FLAIR magnetic resonance.
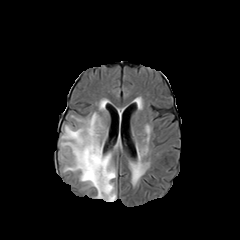
T1-weighted MR.
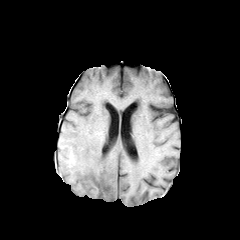
Post-contrast T1-weighted magnetic resonance.
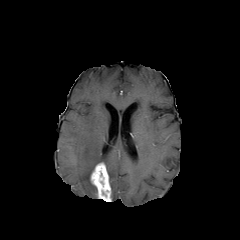
T2-weighted MR.
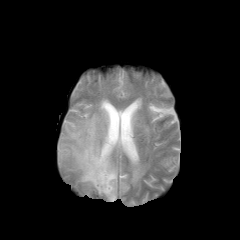
Head; Image size 240x240
Annotated regions:
- enhancing tumor: 90,162,111,201
- edema: 132,164,142,180; 111,182,116,200; 59,99,116,197